Brain
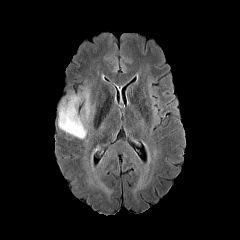
FLAIR MR image.
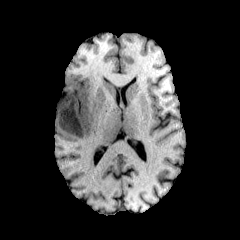
T1-weighted MRI.
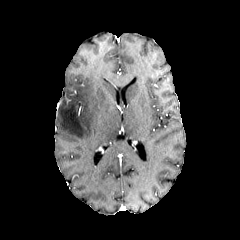
Post-contrast T1-weighted MR.
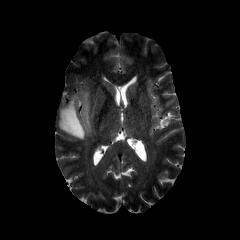
T2-weighted magnetic resonance of the same slice.
The edema is bounded by box(58, 87, 90, 139).